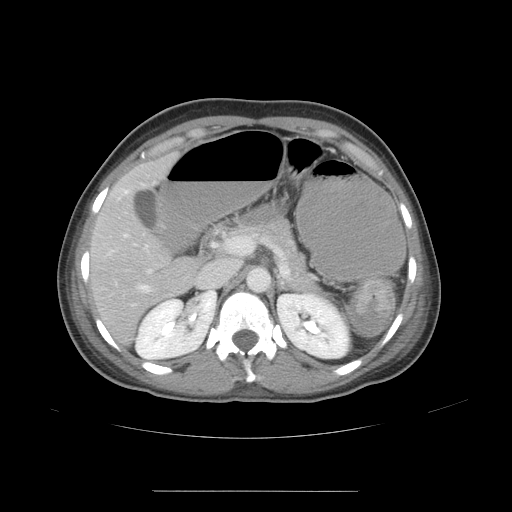

Image size 512x512 | CT image
The colon tumor appears at 356 282 391 316.